Brain
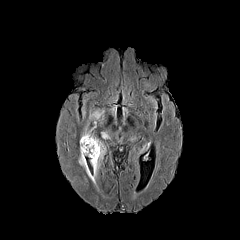
FLAIR magnetic resonance.
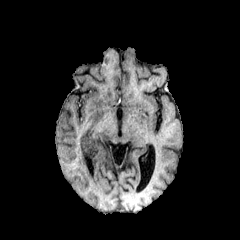
T1-weighted MR.
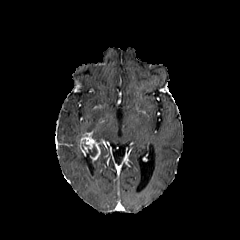
Post-contrast T1-weighted MRI of the same slice.
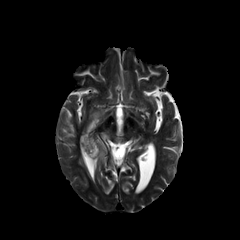
Same slice, T2-weighted MRI.
edema:
  - box=[89, 109, 104, 120]
  - box=[101, 131, 110, 139]
  - box=[78, 144, 105, 185]
non-enhancing_tumor_core:
  - box=[81, 139, 98, 162]
enhancing_tumor:
  - box=[80, 136, 100, 160]